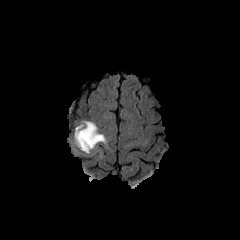
FLAIR magnetic resonance.
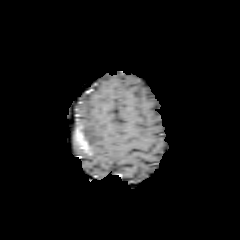
T1-weighted MR.
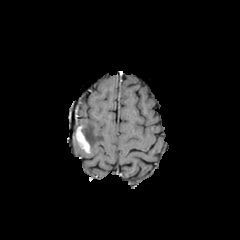
Post-contrast T1-weighted MR image of the same slice.
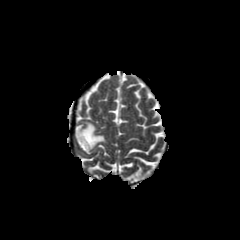
Same slice, T2-weighted MRI.
Brain. Image size 240x240.
{
  "non-enhancing_tumor_core": [
    "[x1=82, y1=130, x2=91, y2=145]"
  ],
  "edema": [
    "[x1=82, y1=121, x2=106, y2=152]"
  ],
  "enhancing_tumor": [
    "[x1=75, y1=125, x2=90, y2=153]"
  ]
}